FLAIR magnetic resonance.
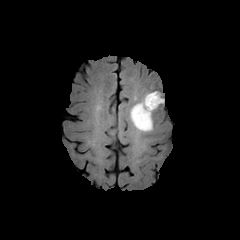
T1-weighted MRI.
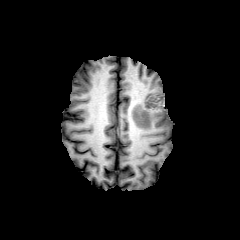
Post-contrast T1-weighted magnetic resonance.
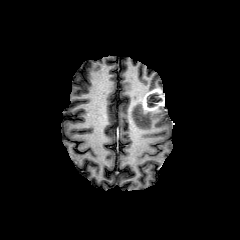
T2-weighted MR.
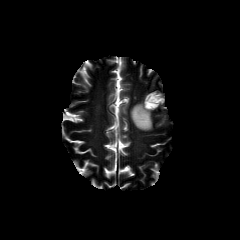
Non-enhancing tumor core: <box>147,92,161,107</box>.
Enhancing tumor: <box>142,89,164,115</box>.
Edema: <box>130,94,155,132</box>.